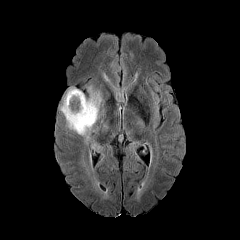
FLAIR MR.
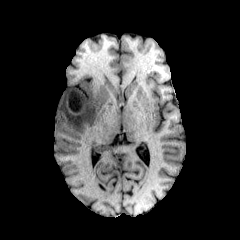
T1-weighted MRI of the same slice.
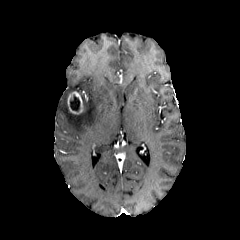
Post-contrast T1-weighted MR image.
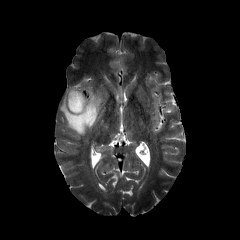
T2-weighted MR of the same slice.
Head. 240x240.
Non-enhancing tumor core at left=69, top=95, right=79, bottom=111.
Edema at left=57, top=86, right=100, bottom=145.
Enhancing tumor at left=67, top=91, right=85, bottom=114.